FLAIR MR.
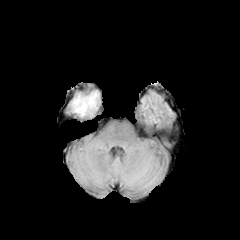
T1-weighted MRI.
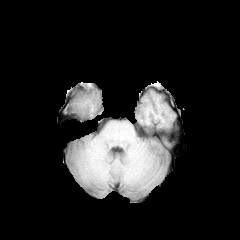
Post-contrast T1-weighted magnetic resonance.
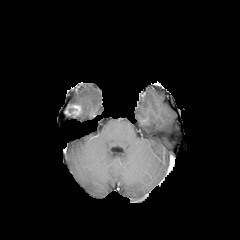
T2-weighted MRI.
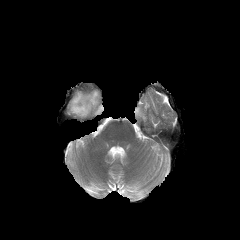
Brain
- enhancing tumor: left=65, top=104, right=81, bottom=115
- edema: left=71, top=90, right=99, bottom=116